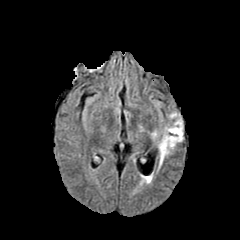
FLAIR MRI.
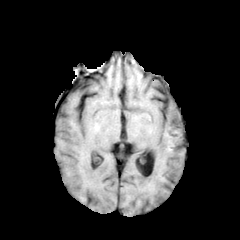
T1-weighted MRI.
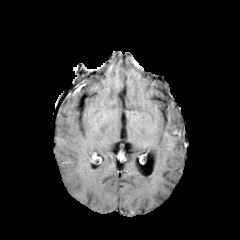
Post-contrast T1-weighted MRI.
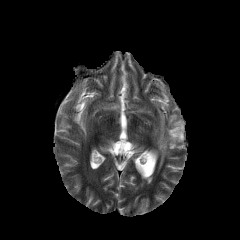
Same slice, T2-weighted MR image.
Head; 240x240
Annotated regions:
- edema: 157,112,183,165